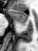
Image size 38x51. MR image. Medial temporal lobe.

Anterior hippocampus = box(10, 10, 27, 24).